Field of view 497x497 mm, CT scan slice, 512x512, Abdomen

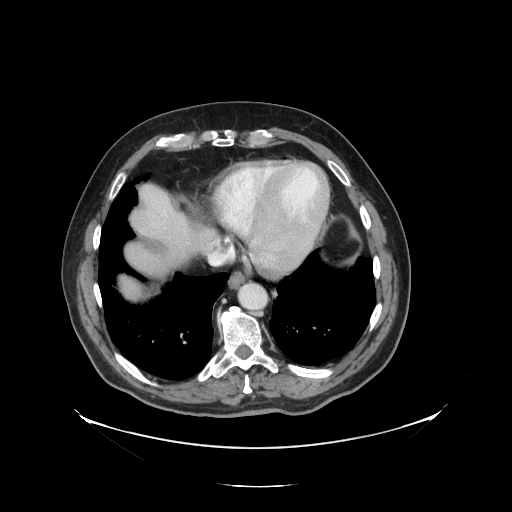
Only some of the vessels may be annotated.
Hepatic vessel: bounding box region(212, 242, 219, 248); region(214, 253, 217, 254).